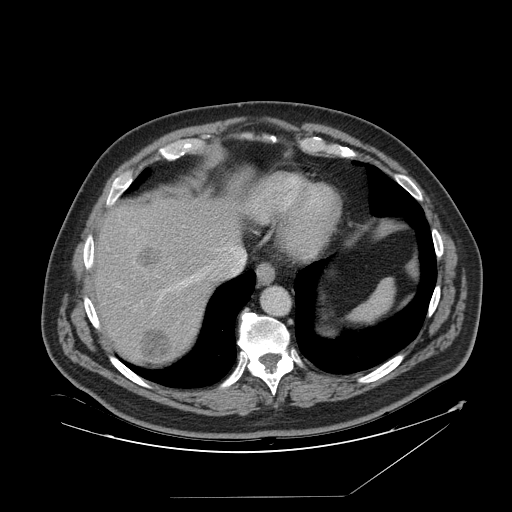

Computed tomography

- spleen: 349:279:395:322